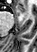
MRI slice | 37x52

The anterior hippocampus is located at box=[16, 6, 25, 13].